Field of view 369 mm wide, 0.80 mm slice spacing | CT scan slice | 512x512 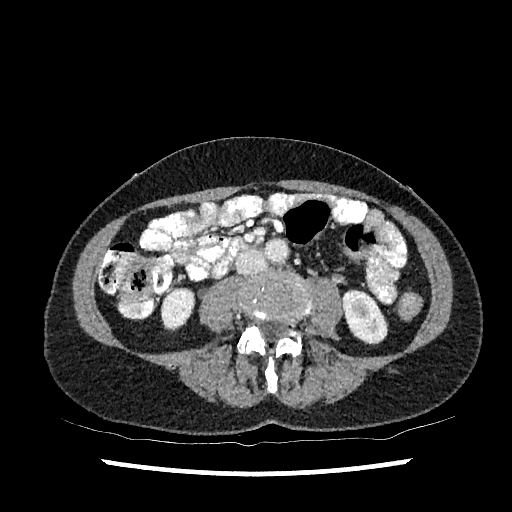
Kidney — left=343, top=291, right=386, bottom=342; left=162, top=289, right=193, bottom=327.